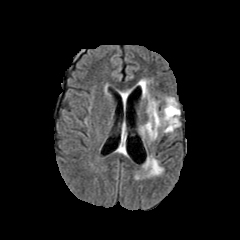
FLAIR magnetic resonance.
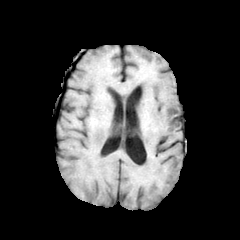
T1-weighted MRI.
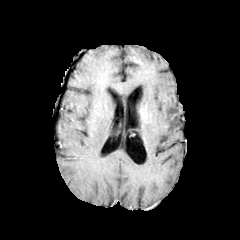
Post-contrast T1-weighted MR.
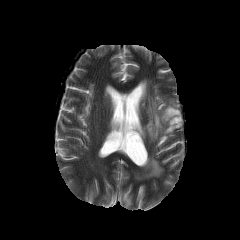
T2-weighted MR of the same slice.
Brain.
Non-enhancing tumor core: bounding box <box>168,108,177,113</box>.
Edema: bounding box <box>121,93,128,107</box>, <box>139,80,180,140</box>, <box>145,158,163,176</box>.